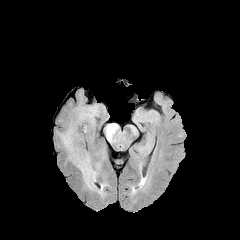
FLAIR magnetic resonance.
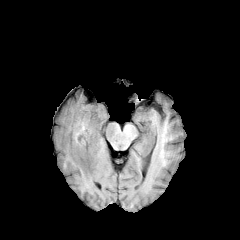
Same slice, T1-weighted MRI.
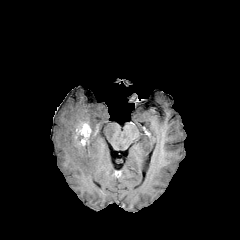
Same slice, post-contrast T1-weighted MR.
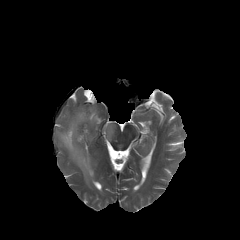
Same slice, T2-weighted MR image.
Head.
Edema — <box>104,123,115,142</box>, <box>60,125,105,194</box>, <box>77,104,105,124</box>.
Enhancing tumor — <box>78,123,91,145</box>.